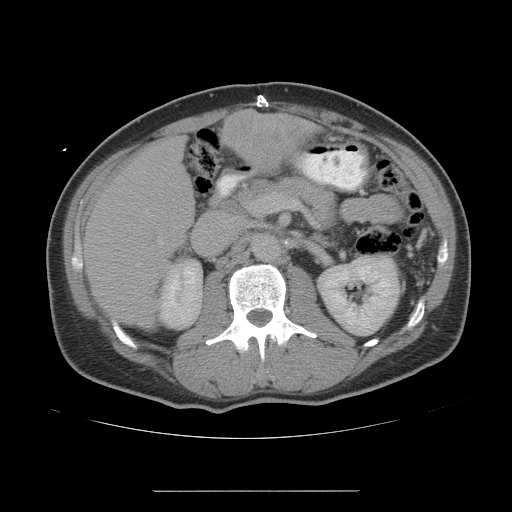

Computed tomography. Abdomen. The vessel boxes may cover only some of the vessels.
{
  "liver_tumor": [
    "223,111,318,171"
  ],
  "hepatic_vessel": [
    "171,244,174,246",
    "136,263,139,266",
    "158,239,163,244"
  ]
}